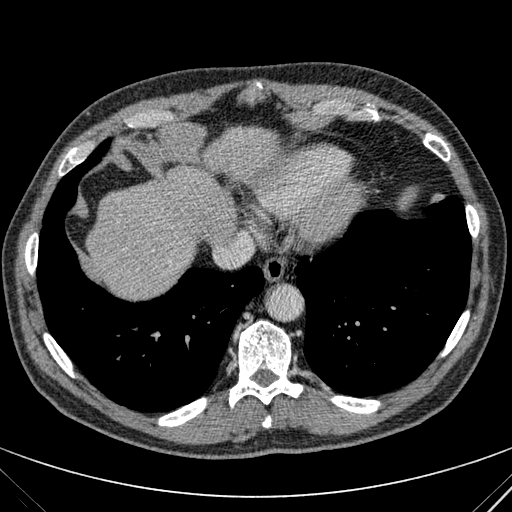 CT slice | 512x512 px
liver:
  - (88,127,277,297)